CT 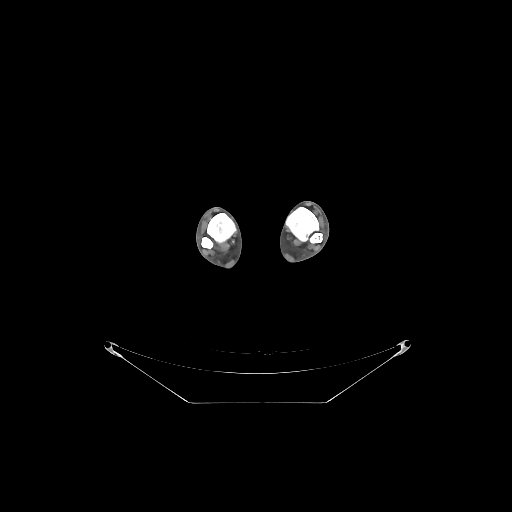
3 bone regions are located at (207, 213, 236, 243), (201, 237, 212, 248), (286, 207, 322, 243).